Head
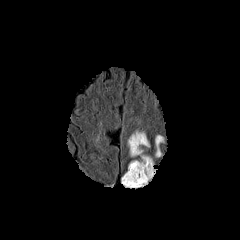
FLAIR MR.
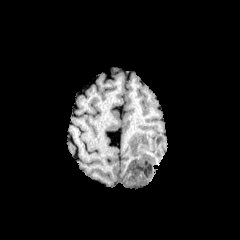
Same slice, T1-weighted magnetic resonance.
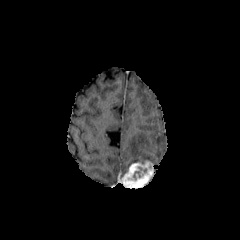
Post-contrast T1-weighted MRI.
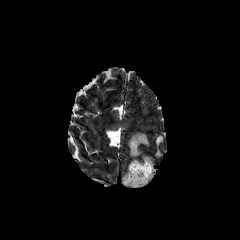
T2-weighted magnetic resonance of the same slice.
Segmented structures:
• enhancing tumor: 121 161 153 187
• non-enhancing tumor core: 132 167 147 180
• edema: 155 135 163 157, 127 131 152 160